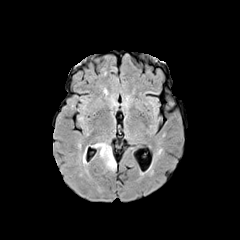
FLAIR magnetic resonance.
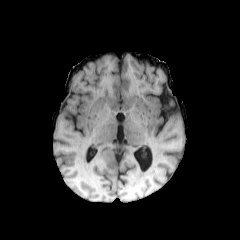
T1-weighted MRI of the same slice.
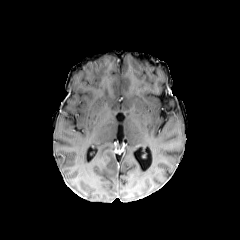
Same slice, post-contrast T1-weighted magnetic resonance.
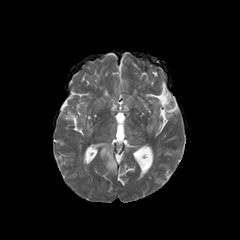
T2-weighted MR image.
Image size 240x240, Head
2 edema regions are located at <bbox>82, 146, 88, 164</bbox>, <bbox>91, 142, 116, 171</bbox>.